CT scan slice
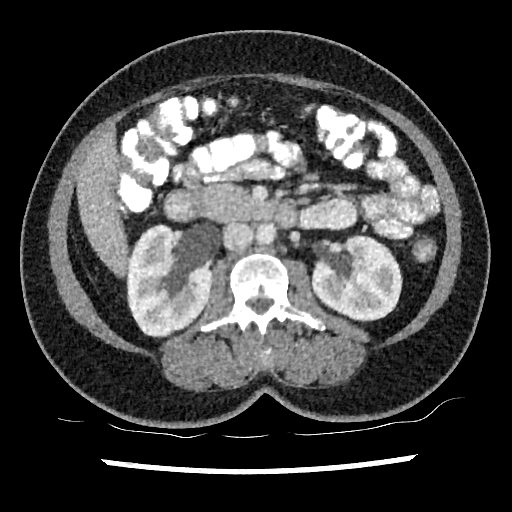

2 kidney regions appear at 312,237,401,319; 128,225,211,335. The liver appears at 78,132,127,272.